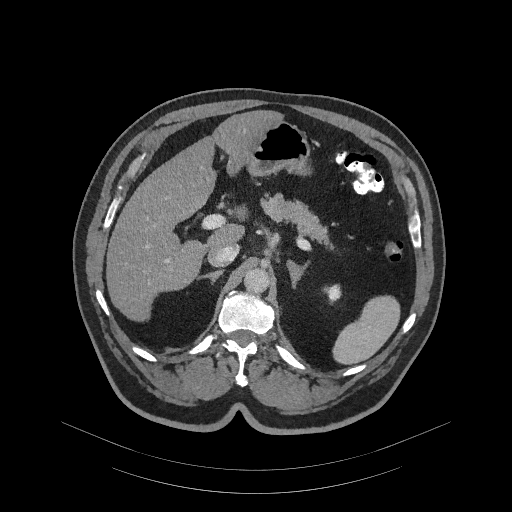

CT scan slice. Abdomen.

Pancreas: (x1=261, y1=193, x2=332, y2=248).